Slice 101/155
FLAIR MR image.
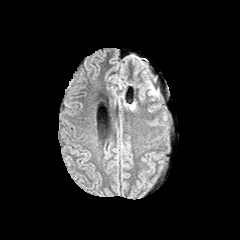
T1-weighted magnetic resonance.
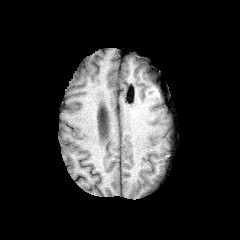
Post-contrast T1-weighted MR.
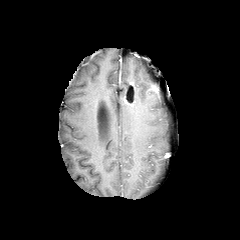
T2-weighted MR image.
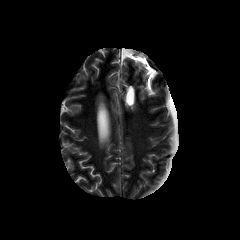
Edema at [140, 85, 157, 96].